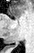
MR, Medial temporal lobe
The posterior hippocampus is at [7, 46, 12, 47].